Abdomen, Image size 512x512, Computed tomography, Slice 528/986 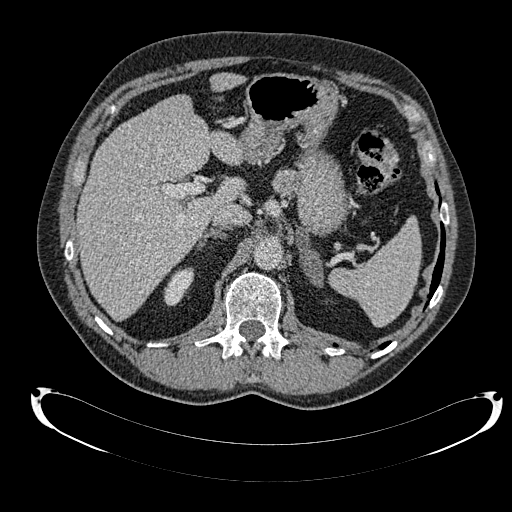
2 liver regions appear at region(78, 96, 241, 319); region(211, 73, 245, 90). The kidney is at region(165, 269, 193, 304).